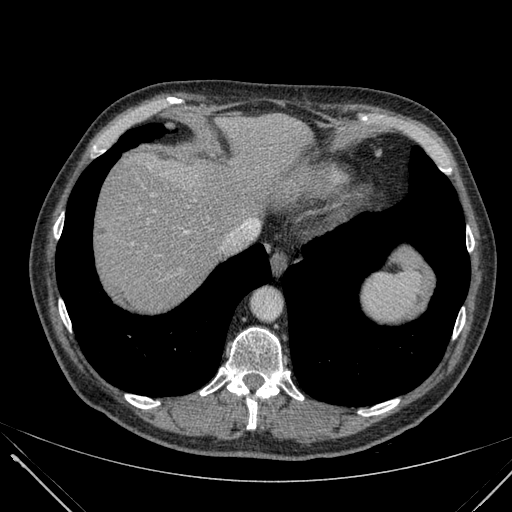

CT image, Liver

Segmented structures:
- liver: (left=94, top=114, right=331, bottom=312)